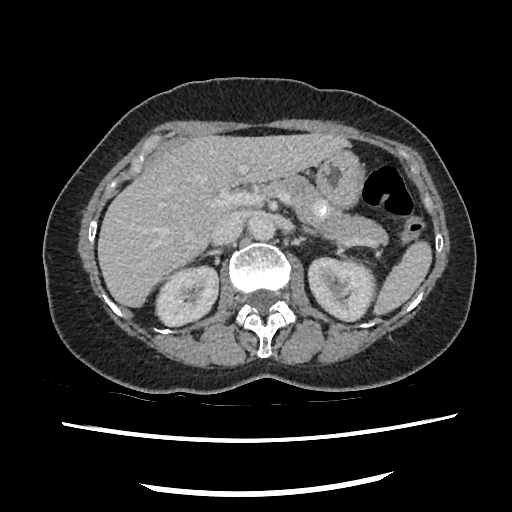 512x512 px, CT

Pancreas at [x1=261, y1=175, x2=385, y2=241].
Pancreatic tumor at [x1=312, y1=200, x2=330, y2=219].